FLAIR MRI.
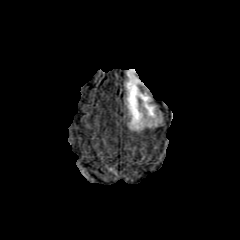
T1-weighted magnetic resonance.
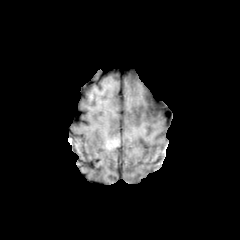
Post-contrast T1-weighted magnetic resonance.
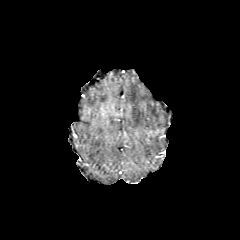
T2-weighted MRI.
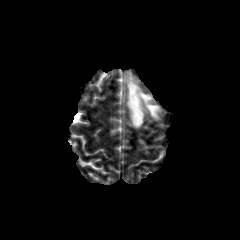
240x240. Head.
* edema: box(125, 70, 157, 129)